CT. Abdomen. Slice index 61.

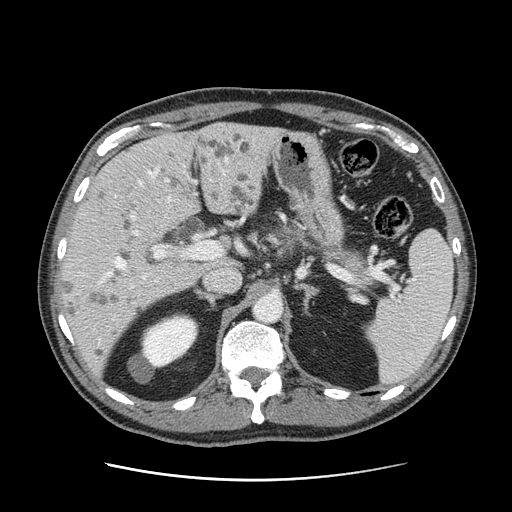 pancreas: rect(277, 225, 371, 285)